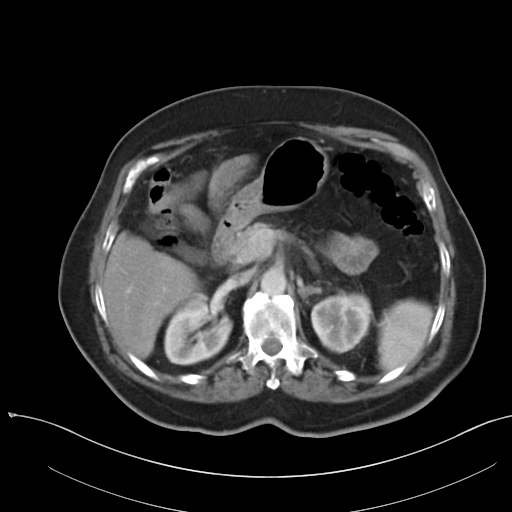

Liver; Computed tomography
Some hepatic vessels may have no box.
Hepatic vessel: bounding box (147, 341, 149, 343), (126, 288, 130, 292).